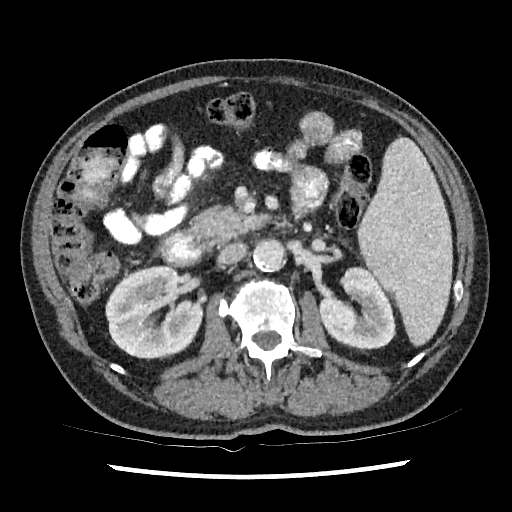

Abdomen | CT image

<segmentation>
  <kidney>[320, 268, 394, 348], [106, 267, 205, 357]</kidney>
</segmentation>